CT scan slice. Image width 400 mm. Slice index 433.
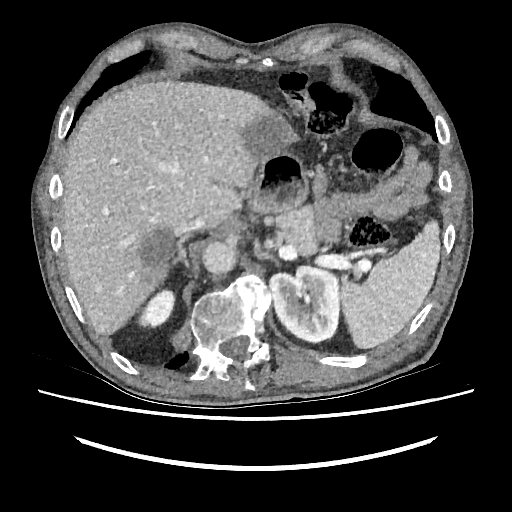 Liver at <box>287,129,297,146</box>, <box>62,81,280,333</box>.
Kidney at <box>270,266,339,341</box>, <box>142,291,173,325</box>.
Liver lesion at <box>135,227,173,286</box>, <box>241,114,291,158</box>.